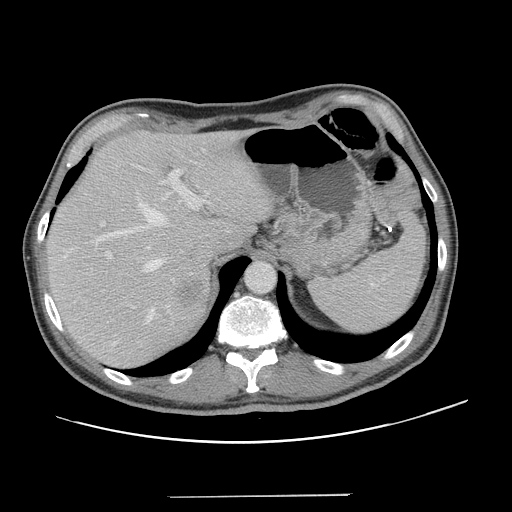

CT slice | Liver
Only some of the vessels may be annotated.
Hepatic vessel — <box>105,251,111,258</box>, <box>147,308,154,322</box>, <box>130,305,135,308</box>, <box>166,304,169,311</box>, <box>100,221,104,226</box>, <box>136,195,165,226</box>, <box>112,342,116,345</box>, <box>163,193,171,199</box>, <box>161,170,209,208</box>, <box>94,225,145,245</box>, <box>147,246,150,249</box>, <box>145,259,162,270</box>.
Liver tumor — <box>176,277,202,307</box>.